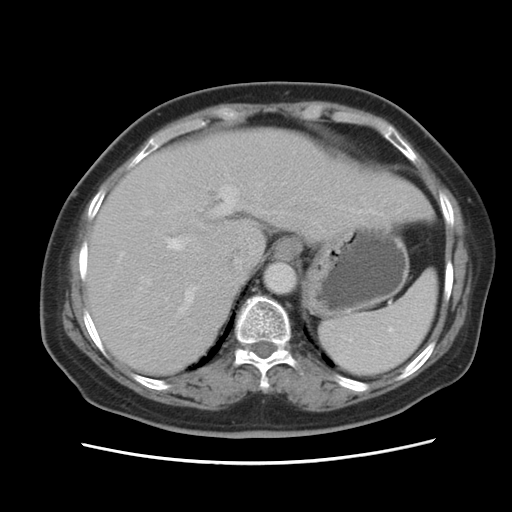 Abdomen; CT slice
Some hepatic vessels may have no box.
Hepatic vessel — l=219, t=186, r=238, b=207; l=352, t=208, r=354, b=212; l=226, t=174, r=228, b=176; l=148, t=279, r=151, b=285; l=166, t=238, r=183, b=249; l=178, t=286, r=197, b=314; l=340, t=206, r=342, b=208; l=187, t=238, r=188, b=240; l=141, t=276, r=143, b=278; l=118, t=252, r=124, b=261.